Slice 115 of 155, Brain
FLAIR MRI.
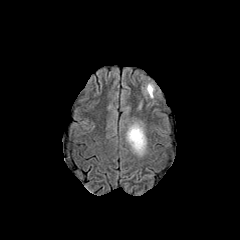
T1-weighted magnetic resonance.
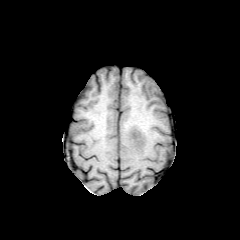
Post-contrast T1-weighted MR image.
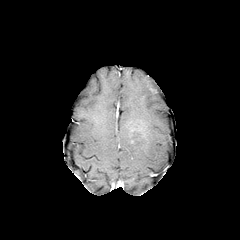
T2-weighted MR.
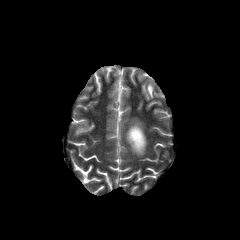
The non-enhancing tumor core is bounded by region(131, 131, 140, 139). The edema appears at region(125, 120, 146, 155).